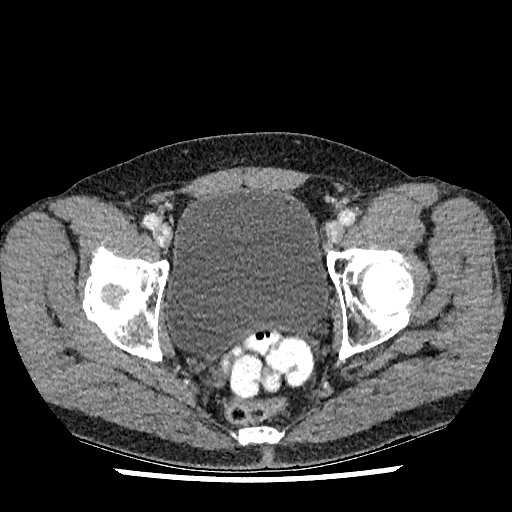
Computed tomography, Pelvis, Image size 512x512
The urinary bladder is bounded by l=165, t=189, r=328, b=356.